Slice index 287. 512x512 px. Computed tomography. Abdomen.
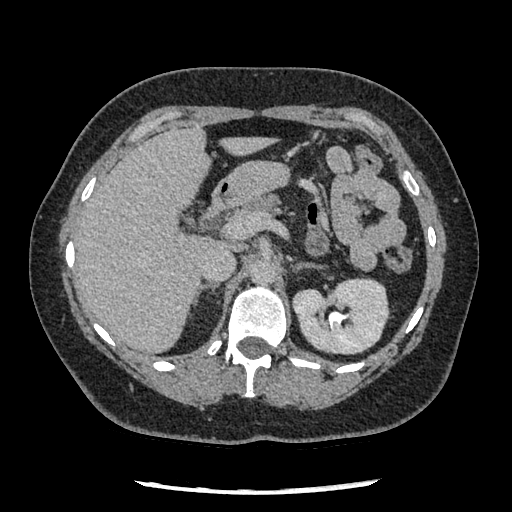 pancreas:
  - l=237, t=194, r=280, b=215